Slice 72 of 114, CT slice, 512x512 px, Liver 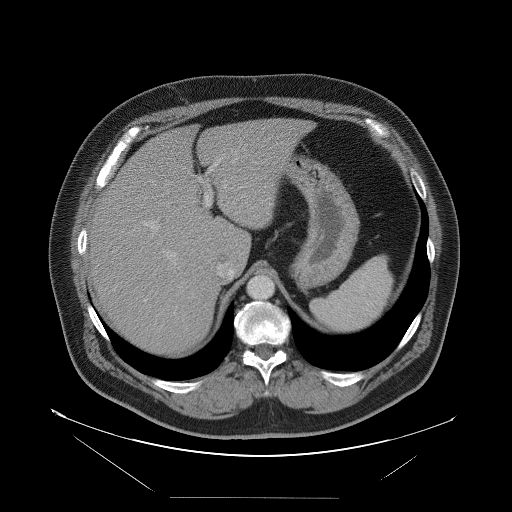
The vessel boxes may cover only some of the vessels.
10 hepatic vessel regions appear at <box>173,312,175,314</box>, <box>231,150,235,153</box>, <box>144,221,159,229</box>, <box>144,299,146,301</box>, <box>198,177,207,182</box>, <box>205,184,211,205</box>, <box>222,180,226,187</box>, <box>114,288,115,289</box>, <box>206,154,224,173</box>, <box>163,250,175,258</box>.